Slice 34/86. Image size 512x512. Computed tomography. 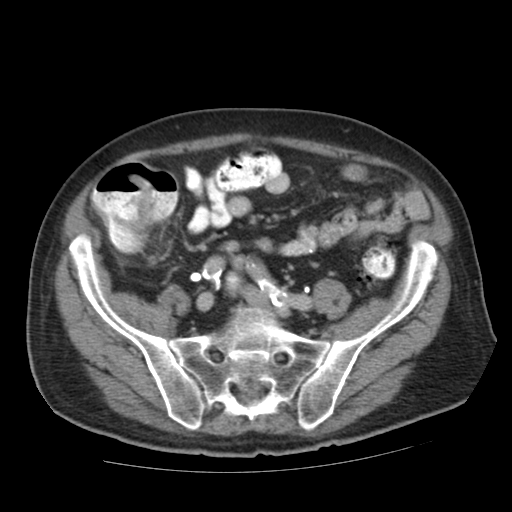

Colon tumor: bounding box [113, 175, 151, 231].